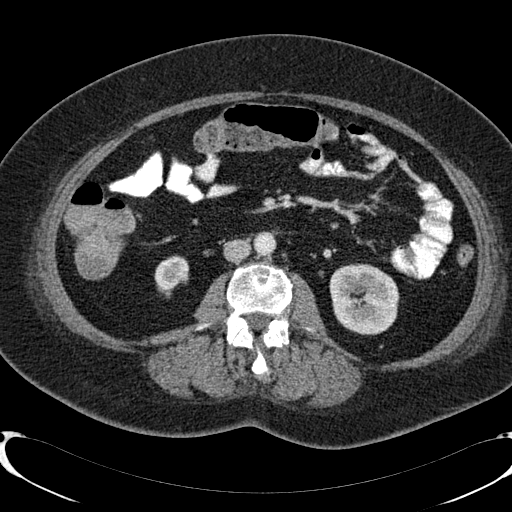

CT scan slice. Abdomen. kidney:
  - [155, 257, 188, 289]
  - [330, 265, 398, 333]